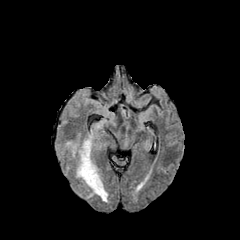
FLAIR MRI.
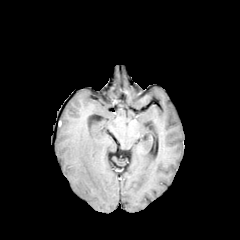
T1-weighted MRI.
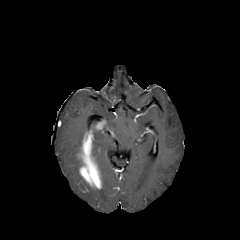
Post-contrast T1-weighted MRI.
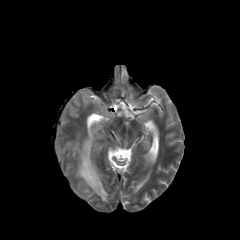
Same slice, T2-weighted MR.
Annotated regions:
• edema: (x1=75, y1=159, x2=108, y2=202), (x1=65, y1=140, x2=81, y2=157)
• enhancing tumor: (x1=96, y1=120, x2=105, y2=129), (x1=77, y1=130, x2=101, y2=188)